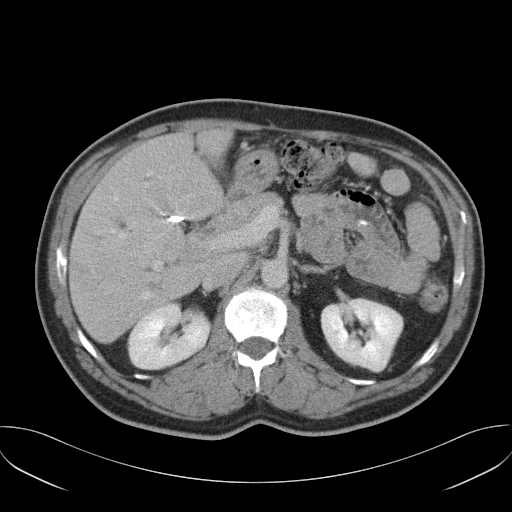 512x512. CT.
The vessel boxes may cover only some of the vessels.
2 hepatic vessel regions are located at bbox(153, 261, 161, 268); bbox(142, 292, 149, 297).